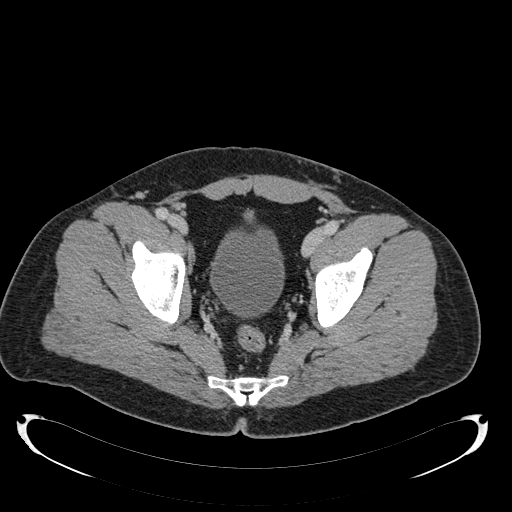

CT scan slice.

Urinary bladder = 210, 220, 284, 318.